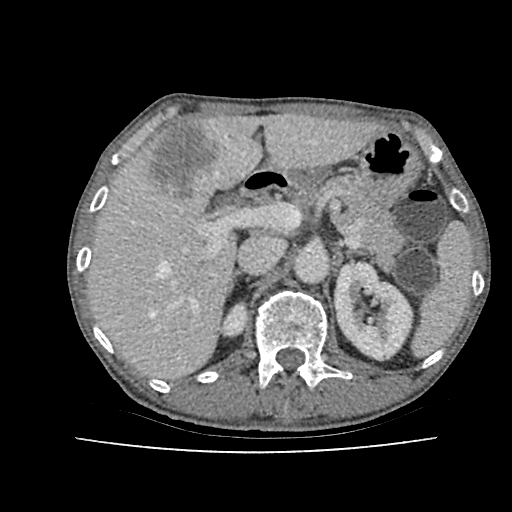
Liver | Computed tomography
The liver appears at box(90, 115, 382, 378). 2 kidney regions are bounded by box(224, 306, 245, 334); box(335, 264, 411, 358). The focal liver lesion is at box(146, 115, 220, 198).